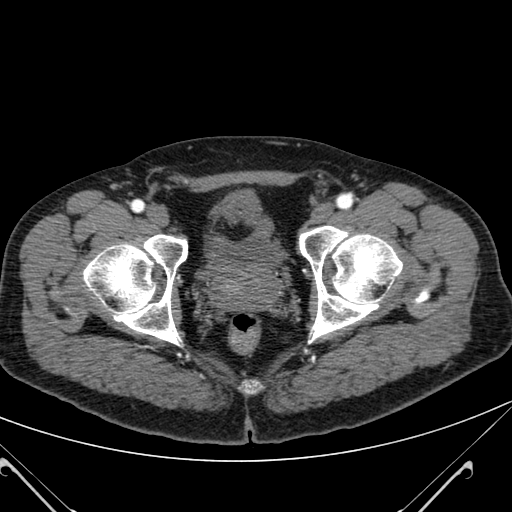
CT slice
Urinary bladder: rect(207, 190, 280, 269).